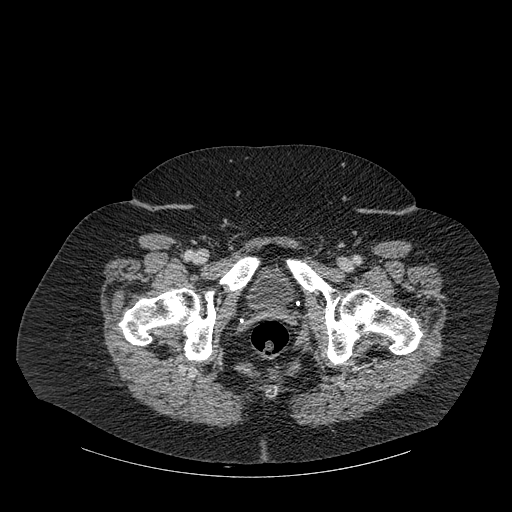
CT.
3 bone regions are located at box=[220, 257, 258, 290]; box=[287, 259, 422, 364]; box=[119, 288, 215, 360].